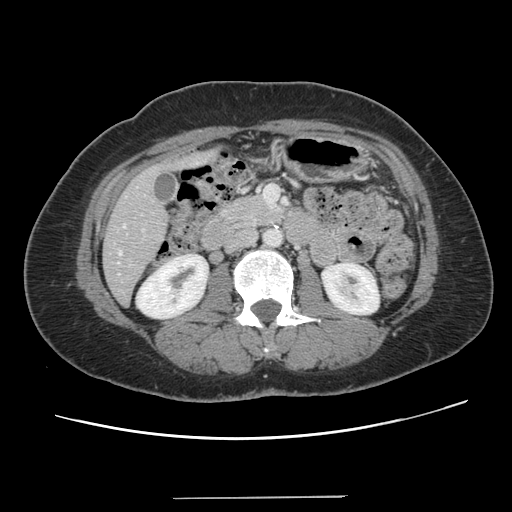
CT scan slice. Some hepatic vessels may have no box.
<segmentation>
  <hepatic_vessel>l=118, t=251, r=121, b=254; l=123, t=224, r=125, b=227</hepatic_vessel>
</segmentation>